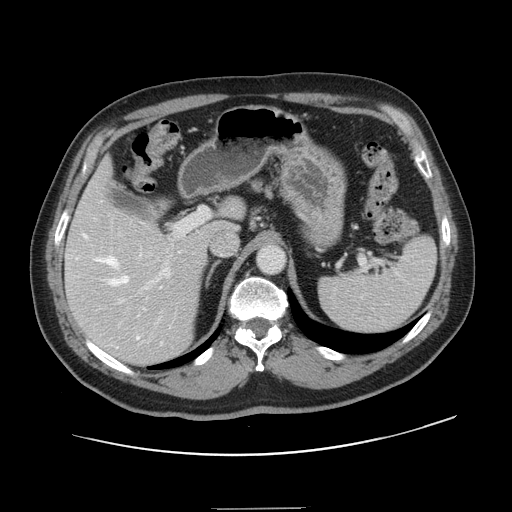

CT image. Image size 512x512.
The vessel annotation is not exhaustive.
9 hepatic vessel regions are bounded by {"x1": 83, "y1": 234, "x2": 86, "y2": 237}, {"x1": 137, "y1": 336, "x2": 139, "y2": 338}, {"x1": 95, "y1": 256, "x2": 118, "y2": 267}, {"x1": 118, "y1": 300, "x2": 121, "y2": 302}, {"x1": 161, "y1": 268, "x2": 169, "y2": 276}, {"x1": 109, "y1": 276, "x2": 128, "y2": 285}, {"x1": 149, "y1": 278, "x2": 159, "y2": 283}, {"x1": 142, "y1": 307, "x2": 144, "y2": 309}, {"x1": 146, "y1": 286, "x2": 147, "y2": 288}.